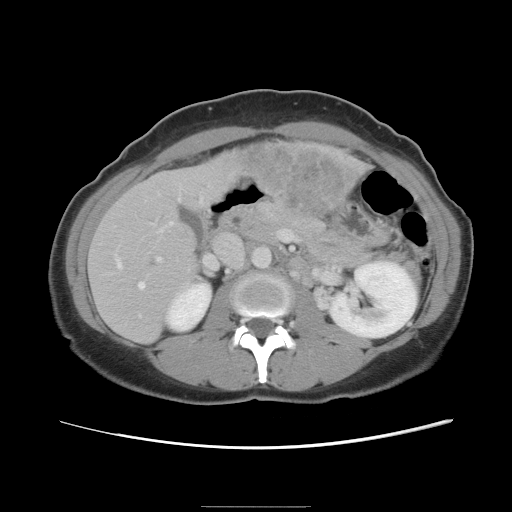 CT scan slice; Abdomen

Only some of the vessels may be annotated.
* hepatic vessel: left=150, top=222, right=152, bottom=223; left=178, top=196, right=179, bottom=199; left=211, top=238, right=243, bottom=272; left=138, top=282, right=143, bottom=287; left=115, top=256, right=120, bottom=266; left=278, top=229, right=297, bottom=240; left=199, top=197, right=201, bottom=203; left=169, top=221, right=172, bottom=224; left=157, top=256, right=159, bottom=259
* liver tumor: left=228, top=144, right=368, bottom=219